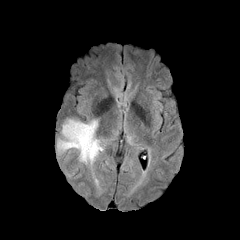
FLAIR magnetic resonance.
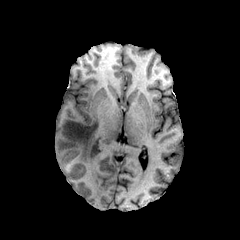
T1-weighted MRI of the same slice.
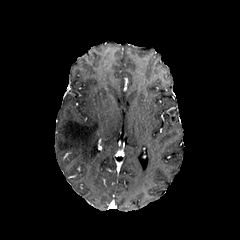
Same slice, post-contrast T1-weighted MRI.
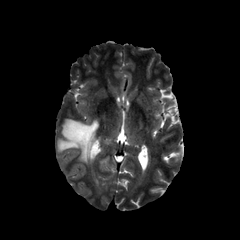
Same slice, T2-weighted MRI.
240x240 px
Edema: bounding box region(57, 119, 101, 166).